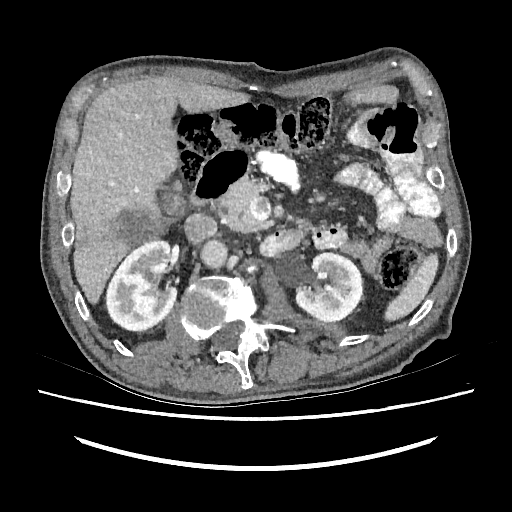 CT image.
2 kidney regions are located at box=[107, 241, 176, 330]; box=[296, 253, 361, 321]. 2 focal liver lesion regions appear at box=[103, 209, 161, 245]; box=[75, 240, 84, 248]. The liver lies within box=[72, 78, 247, 305].